Field of view 240x240 mm, Slice 38/155
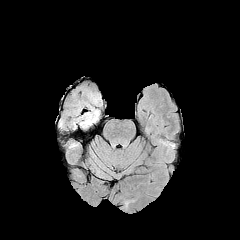
FLAIR MR image.
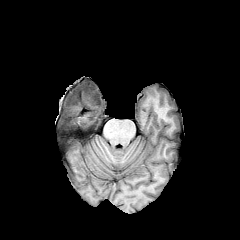
T1-weighted magnetic resonance of the same slice.
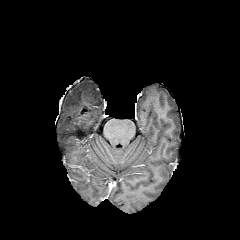
Same slice, post-contrast T1-weighted MR image.
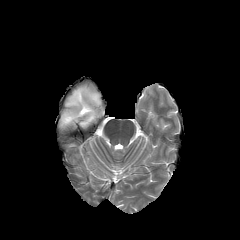
T2-weighted MR image.
edema: (x1=60, y1=86, x2=102, y2=129) | non-enhancing tumor core: (x1=74, y1=92, x2=83, y2=107), (x1=80, y1=88, x2=99, y2=106)